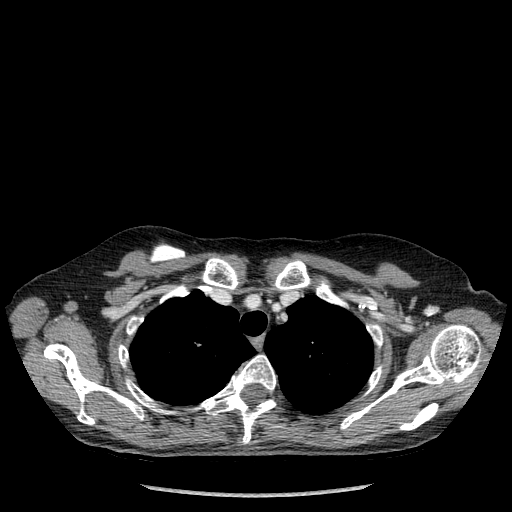
Chest, CT scan slice

Bone = (193,355,275,443), (316,281,345,306), (43,343,175,425), (365,366,382,394), (160,284,188,303), (275,260,310,293), (126,316,143,334), (366,324,382,347), (340,324,481,429), (202,257,238,291), (118,345,128,367), (399,403,438,430).
Lung = (130,289,267,405), (264,295,373,414).